512x512 px; Slice 120/756; Field of view 391x391 mm; CT 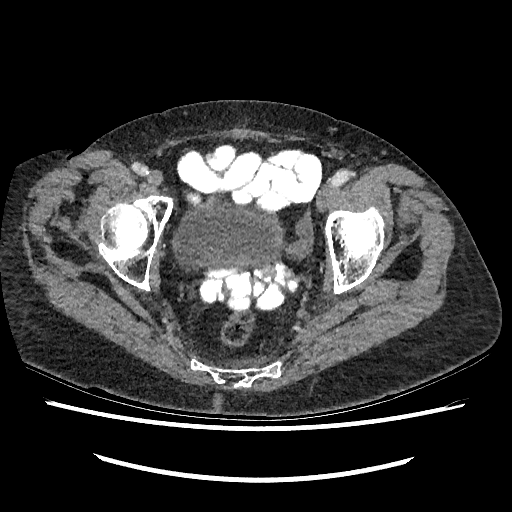

- urinary bladder: <bbox>174, 195, 285, 271</bbox>